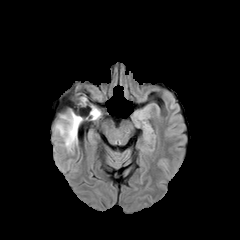
FLAIR MR image.
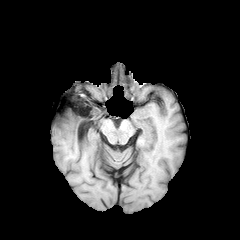
T1-weighted magnetic resonance.
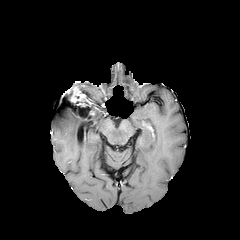
Post-contrast T1-weighted magnetic resonance of the same slice.
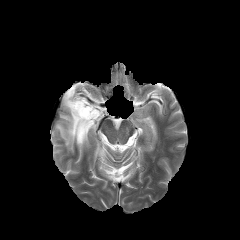
Same slice, T2-weighted MR image.
Image size 240x240
{"non-enhancing_tumor_core": ["[60,88,96,126]"], "edema": ["[54,109,100,151]"], "enhancing_tumor": ["[76,93,87,105]"]}